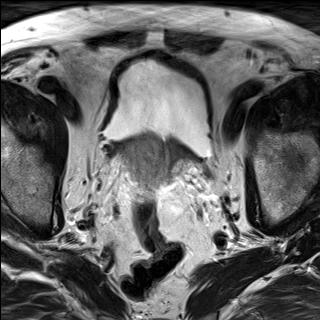
T2-weighted MR.
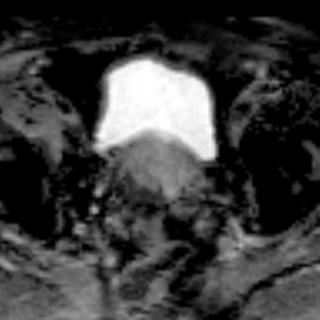
ADC MR.
Prostate
prostate transition zone: <box>125,135,193,195</box>